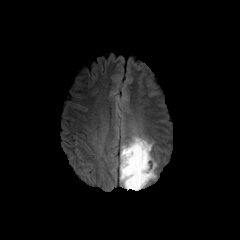
FLAIR MR image.
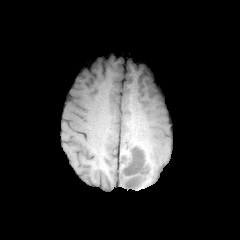
T1-weighted MRI.
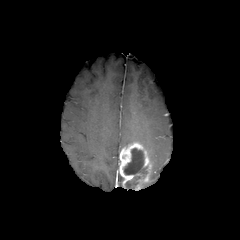
Post-contrast T1-weighted MR image of the same slice.
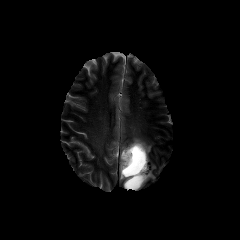
Same slice, T2-weighted magnetic resonance.
Head
non-enhancing tumor core: 124, 176, 140, 190; 124, 148, 148, 175 | enhancing tumor: 119, 142, 152, 190 | edema: 128, 134, 157, 181